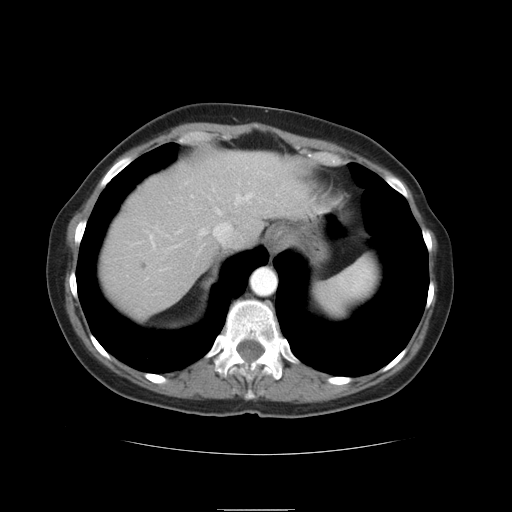
CT slice. Spleen = [x1=314, y1=257, x2=382, y2=316].